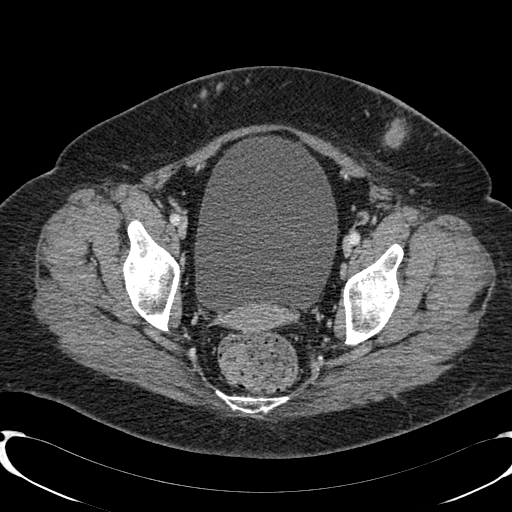 CT | 512x512 px
- urinary bladder: (195, 136, 337, 309)